CT slice
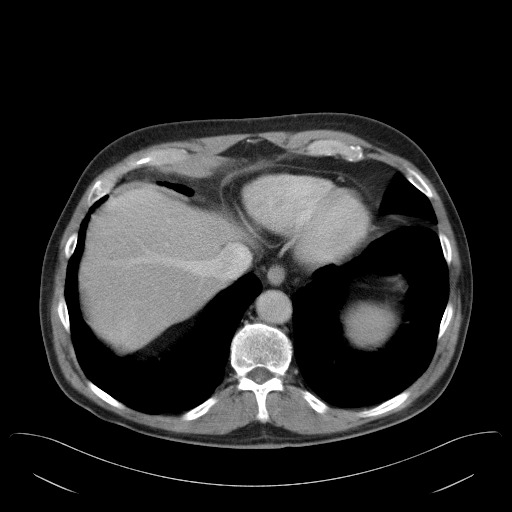
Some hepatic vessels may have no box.
Segmented structures:
• hepatic vessel: <bbox>230, 245, 241, 252</bbox>, <bbox>130, 255, 215, 275</bbox>